Liver, CT slice
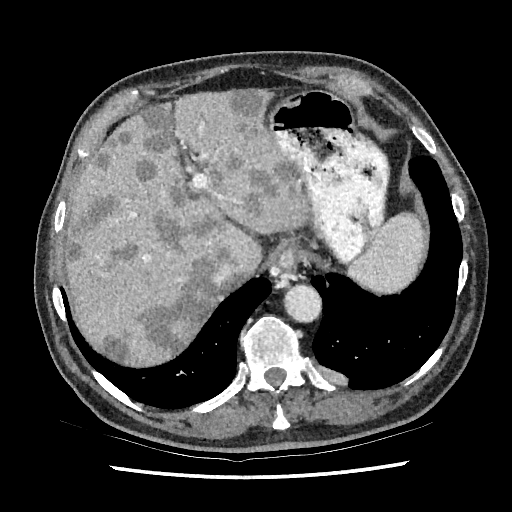
{
  "hepatic_lesion": [
    "left=108, top=242, right=137, bottom=265",
    "left=141, top=269, right=152, bottom=282",
    "left=229, top=90, right=266, bottom=126",
    "left=140, top=105, right=174, bottom=153",
    "left=97, top=336, right=129, bottom=361",
    "left=94, top=132, right=131, bottom=171",
    "left=226, top=153, right=243, bottom=172",
    "left=135, top=159, right=155, bottom=181",
    "left=141, top=245, right=235, bottom=354",
    "left=242, top=160, right=294, bottom=218",
    "left=67, top=196, right=116, bottom=260",
    "left=167, top=183, right=186, bottom=205",
    "left=155, top=209, right=230, bottom=256"
  ],
  "liver": [
    "left=148, top=102, right=172, bottom=114",
    "left=65, top=88, right=308, bottom=363"
  ]
}